FLAIR MR image.
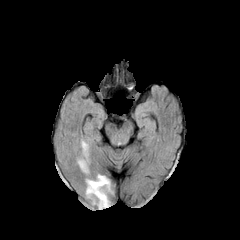
T1-weighted MR image.
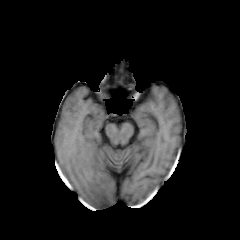
Post-contrast T1-weighted MR image.
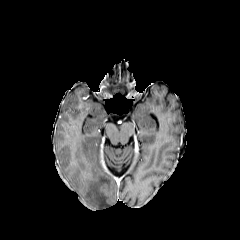
T2-weighted MR.
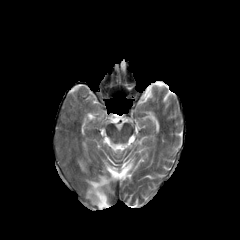
240x240 px
3 edema regions are bounded by <bbox>77, 160, 88, 173</bbox>, <bbox>85, 174, 113, 209</bbox>, <bbox>81, 140, 88, 157</bbox>.